Image size 240x240
FLAIR MR.
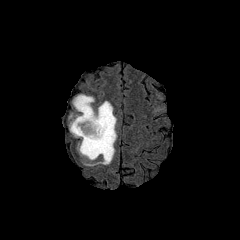
T1-weighted magnetic resonance.
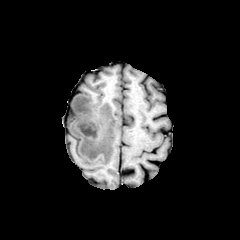
Post-contrast T1-weighted MR.
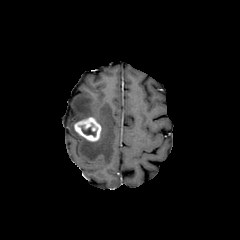
T2-weighted magnetic resonance.
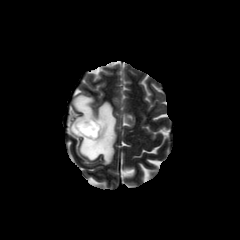
Non-enhancing tumor core — [x1=82, y1=128, x2=95, y2=135].
Edema — [x1=68, y1=94, x2=117, y2=165].
Enhancing tumor — [x1=74, y1=117, x2=101, y2=141].